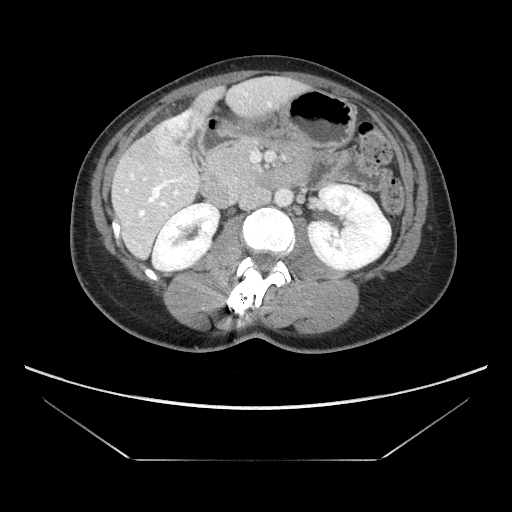

Abdomen | CT image | 512x512

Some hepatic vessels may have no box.
Liver tumor — 154, 112, 200, 151.